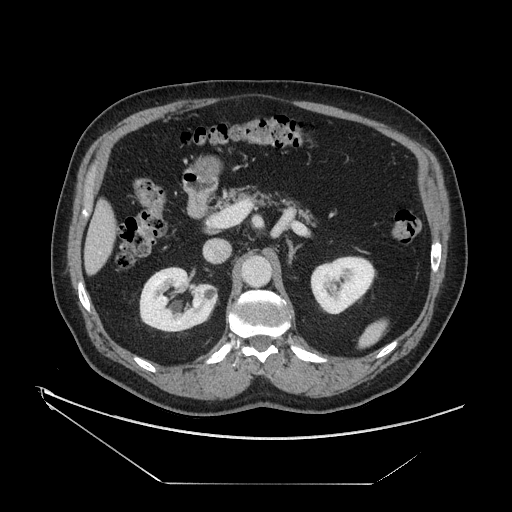

Computed tomography. 512x512 px. Pancreas: [211,185,317,225].